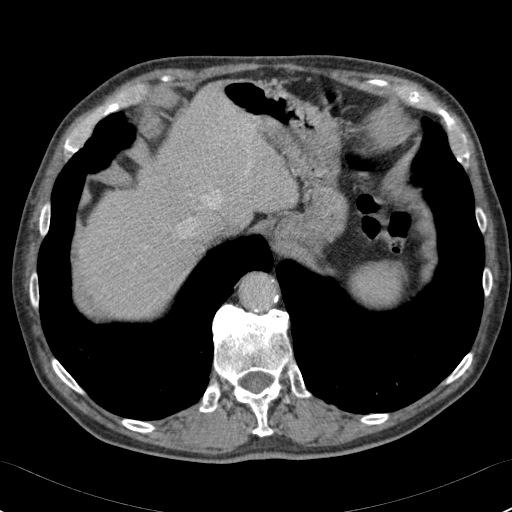
Image size 512x512, Liver, CT slice
Annotated regions:
• liver: [83,86,297,314]